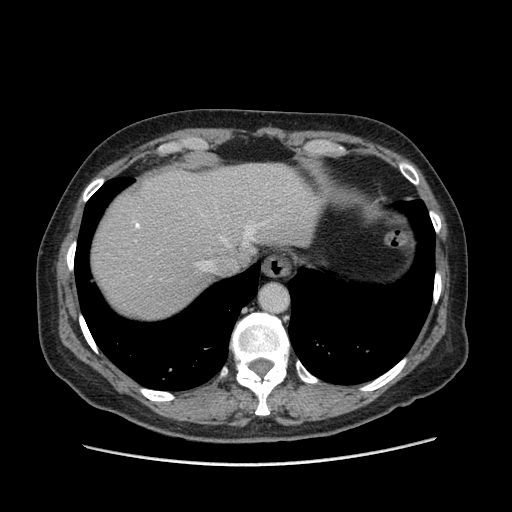
CT image. Liver. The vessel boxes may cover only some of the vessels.
hepatic vessel: bbox=[243, 220, 268, 245]; bbox=[218, 234, 230, 246]; bbox=[213, 192, 219, 217]; bbox=[200, 213, 206, 218]; bbox=[195, 260, 214, 270]